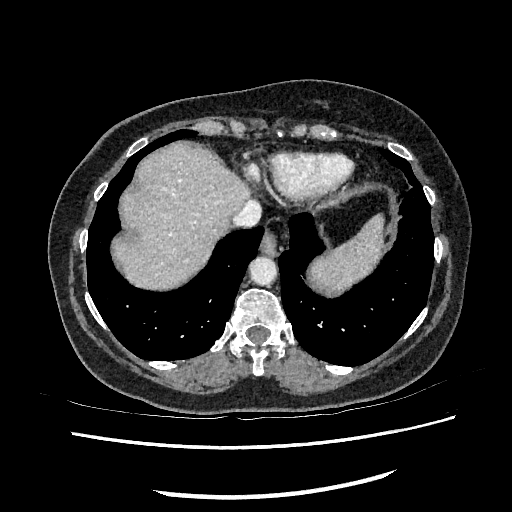

CT scan slice

liver:
  - (114,143,247,287)